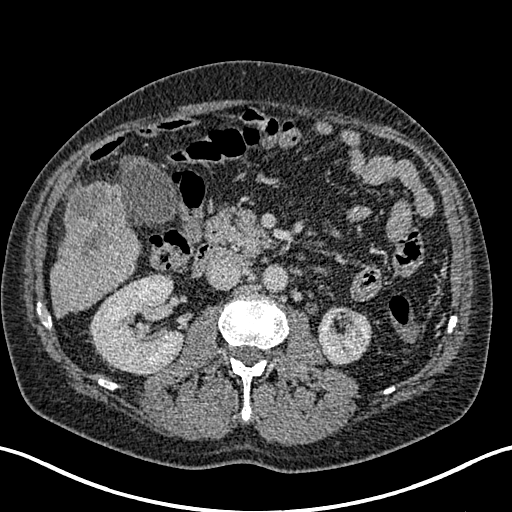

CT; 512x512; Liver
<segmentation>
  <kidney>bbox=[319, 308, 370, 363]; bbox=[91, 275, 182, 373]</kidney>
  <focal_liver_lesion>bbox=[66, 186, 118, 261]</focal_liver_lesion>
  <liver>bbox=[50, 182, 138, 316]; bbox=[65, 186, 86, 209]</liver>
</segmentation>